MR. 34x47. Medial temporal lobe.

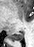 {
  "posterior_hippocampus": [
    "[11, 31, 23, 40]"
  ]
}